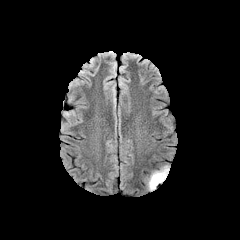
FLAIR MRI.
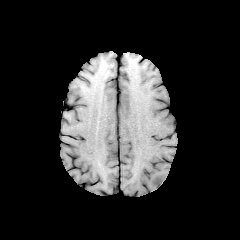
T1-weighted MR.
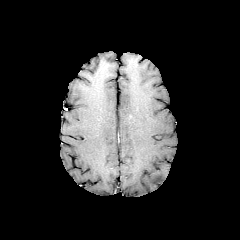
Same slice, post-contrast T1-weighted MR.
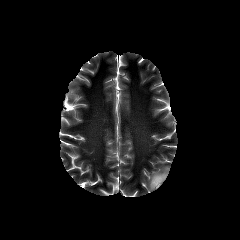
T2-weighted MR.
240x240
<segmentation>
  <edema>x1=147 y1=164 x2=170 y2=189</edema>
</segmentation>